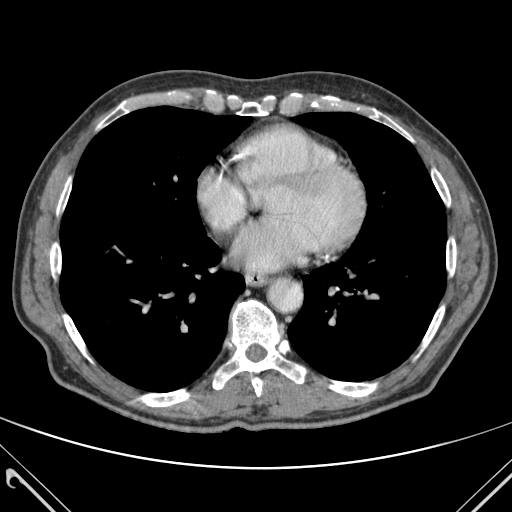

CT slice. Image size 512x512.
13 bone regions are located at box(423, 306, 444, 347); box(329, 381, 376, 396); box(213, 300, 305, 396); box(50, 238, 61, 282); box(446, 238, 456, 275); box(141, 390, 189, 406); box(431, 169, 450, 205); box(63, 315, 90, 360); box(362, 109, 413, 140); box(235, 102, 270, 115); box(97, 101, 129, 127); box(57, 178, 71, 223); box(320, 96, 342, 105). 2 lung regions appear at box(288, 112, 446, 381); box(60, 106, 251, 391).